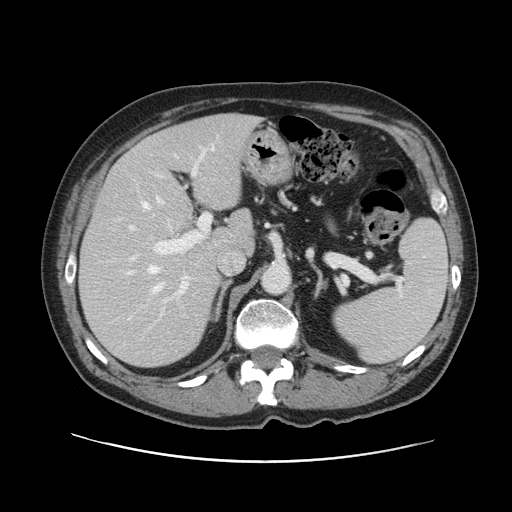
CT scan slice. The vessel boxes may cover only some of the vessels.
15 hepatic vessel regions are bounded by [192, 164, 196, 174], [161, 309, 163, 314], [129, 226, 133, 228], [210, 143, 213, 150], [155, 245, 166, 253], [130, 257, 135, 260], [163, 300, 166, 301], [142, 202, 148, 207], [156, 197, 163, 203], [199, 149, 204, 160], [175, 154, 177, 157], [126, 271, 132, 274], [178, 276, 191, 294], [149, 266, 158, 272], [152, 284, 161, 292].